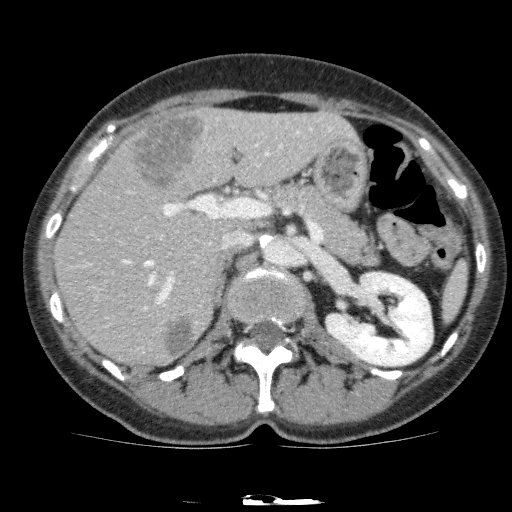
Image size 512x512. Computed tomography. kidney: bbox=[326, 272, 432, 365] | liver: bbox=[54, 107, 360, 363] | hepatic lesion: bbox=[161, 312, 195, 357]; bbox=[127, 113, 205, 191]